512x512 px, Slice 142 of 266, CT
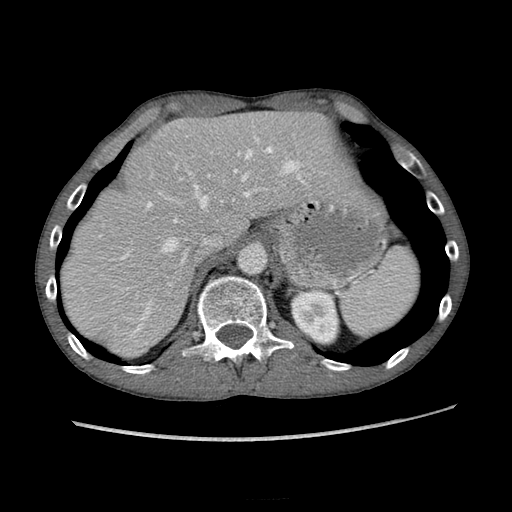
The kidney is bounded by rect(292, 292, 336, 341). The liver lies within rect(61, 109, 373, 357).